Abdomen. CT.
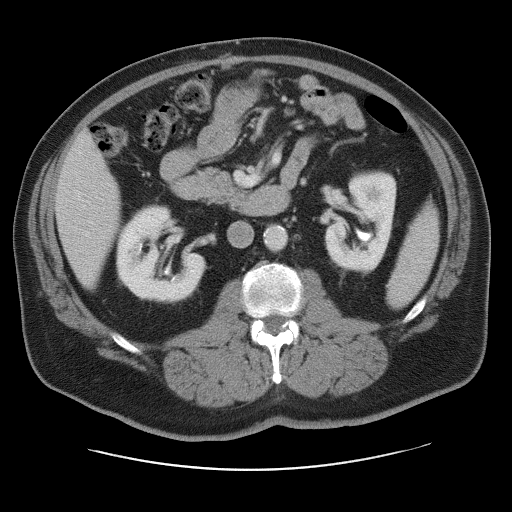

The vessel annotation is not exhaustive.
3 hepatic vessel regions are located at box(236, 173, 252, 185); box(85, 232, 87, 234); box(77, 192, 79, 196).